Slice index 419 | Field of view 348x348 mm | 512x512 px | CT 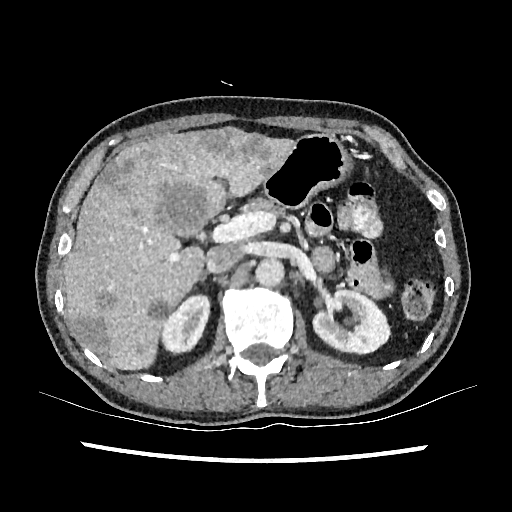
liver:
  - (x1=65, y1=128, x2=296, y2=369)
kidney:
  - (x1=163, y1=296, x2=209, y2=351)
  - (x1=359, y1=308, x2=394, y2=358)
  - (x1=313, y1=290, x2=389, y2=353)
focal_liver_lesion:
  - (x1=147, y1=300, x2=172, y2=319)
  - (x1=74, y1=316, x2=108, y2=357)
  - (x1=145, y1=151, x2=159, y2=160)
  - (x1=131, y1=208, x2=139, y2=216)
  - (x1=136, y1=343, x2=146, y2=354)
  - (x1=196, y1=131, x2=270, y2=162)
  - (x1=97, y1=158, x2=134, y2=193)
  - (x1=95, y1=292, x2=115, y2=309)
  - (x1=259, y1=163, x2=276, y2=177)
  - (x1=155, y1=183, x2=208, y2=235)